Image width 240 mm; Head
FLAIR MRI.
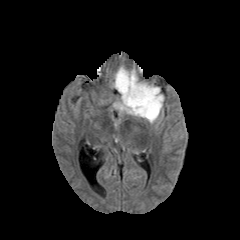
T1-weighted MR image.
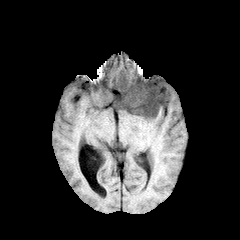
Post-contrast T1-weighted MR.
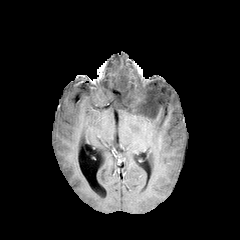
T2-weighted MRI.
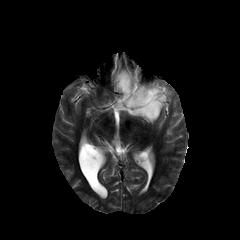
non-enhancing tumor core: {"x1": 120, "y1": 77, "x2": 127, "y2": 89}, {"x1": 140, "y1": 90, "x2": 159, "y2": 115} | edema: {"x1": 112, "y1": 64, "x2": 167, "y2": 124}